Liver; CT

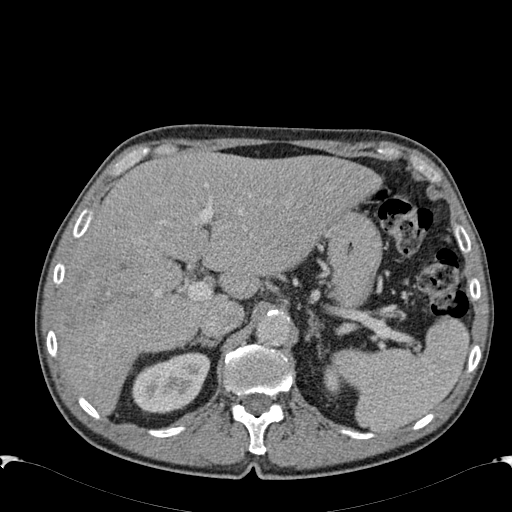

• kidney: x1=133, y1=353, x2=209, y2=412; x1=325, y1=377, x2=340, y2=390
• liver lesion: x1=63, y1=253, x2=135, y2=327
• liver: x1=54, y1=152, x2=380, y2=411